FLAIR MRI.
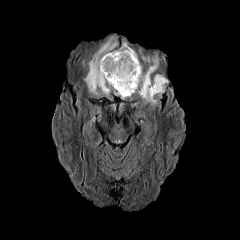
T1-weighted magnetic resonance.
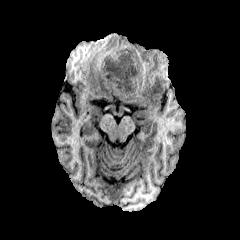
Post-contrast T1-weighted MR image.
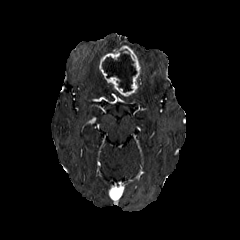
T2-weighted MR.
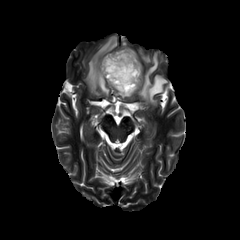
The enhancing tumor is at left=98, top=45, right=141, bottom=98. The non-enhancing tumor core is bounded by left=101, top=53, right=136, bottom=92. 2 edema regions appear at left=82, top=36, right=117, bottom=96; left=138, top=48, right=167, bottom=105.